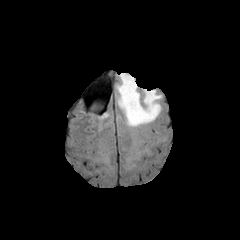
FLAIR MR image.
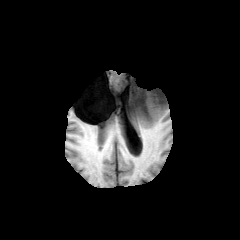
T1-weighted MR of the same slice.
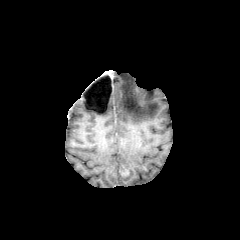
Same slice, post-contrast T1-weighted magnetic resonance.
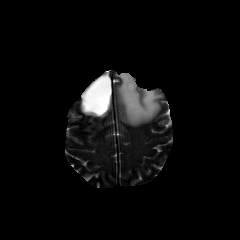
T2-weighted magnetic resonance.
Brain
Edema — box(117, 74, 161, 126).